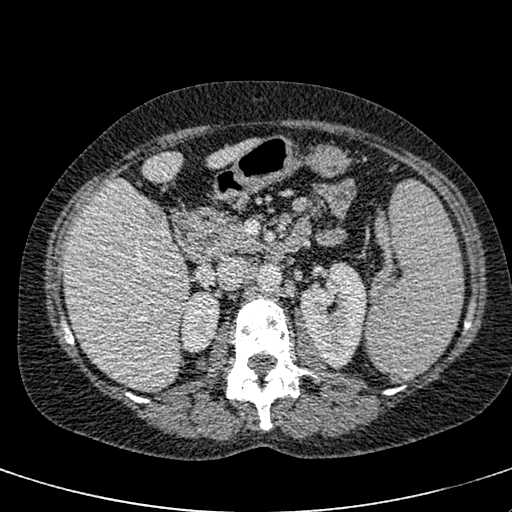

512x512; CT slice
kidney:
  - x1=181 y1=292 x2=218 y2=347
  - x1=301 y1=263 x2=366 y2=366
liver_lesion:
  - x1=141 y1=206 x2=166 y2=233
liver:
  - x1=66 y1=180 x2=189 y2=389
  - x1=207 y1=139 x2=262 y2=168
  - x1=143 y1=152 x2=182 y2=181